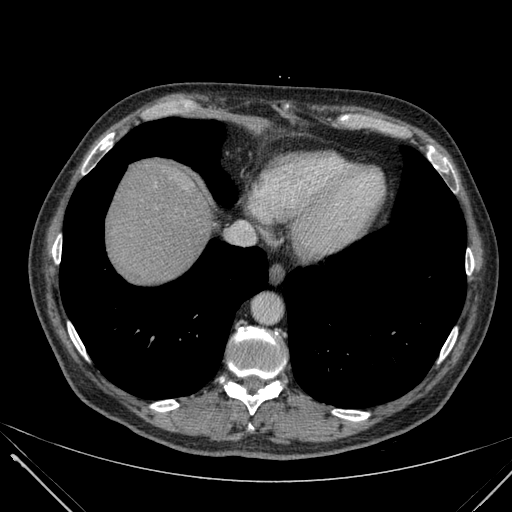 Computed tomography, Liver
The liver is at 106, 159, 216, 284.